Computed tomography

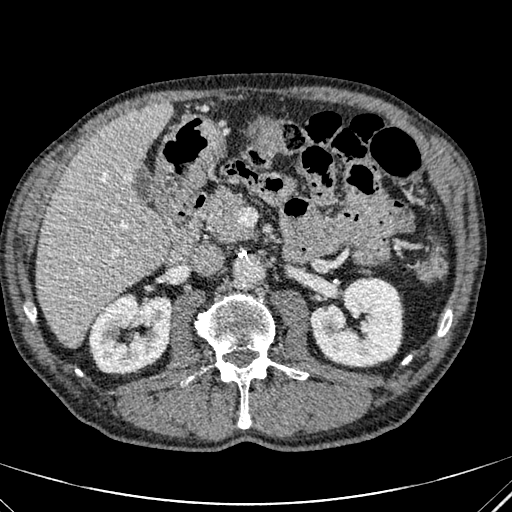
Kidney = l=311, t=279, r=401, b=365; l=90, t=296, r=170, b=372.
Liver = l=37, t=103, r=170, b=347.